512x512 px, Liver, CT slice 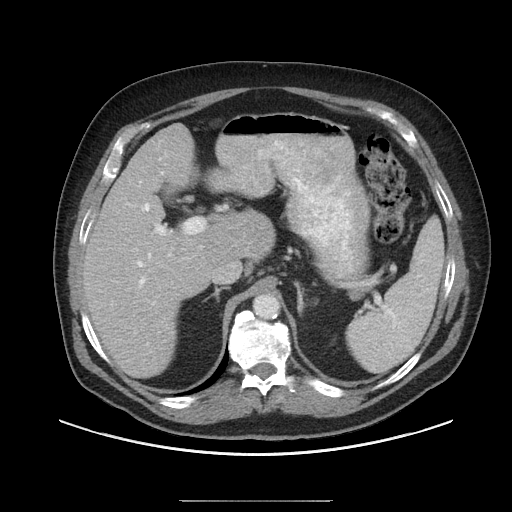
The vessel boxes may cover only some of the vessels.
hepatic vessel: [138,262,142,266], [139,182,140,185], [144,204,149,210], [148,254,150,257], [161,172,163,173], [139,277,144,284], [185,218,203,233], [156,226,164,233]